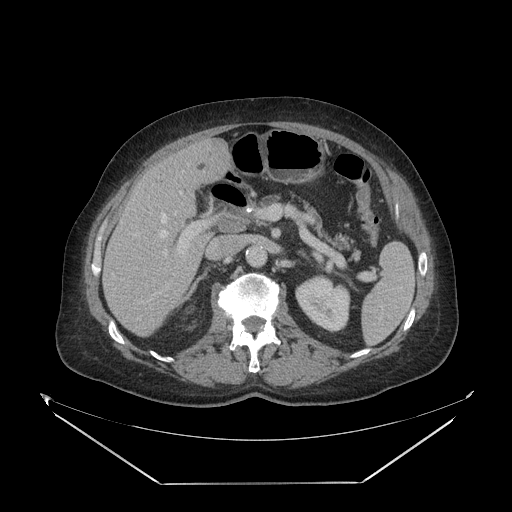 Abdomen, CT slice

pancreas: bbox(260, 194, 280, 206); bbox(297, 197, 360, 259)